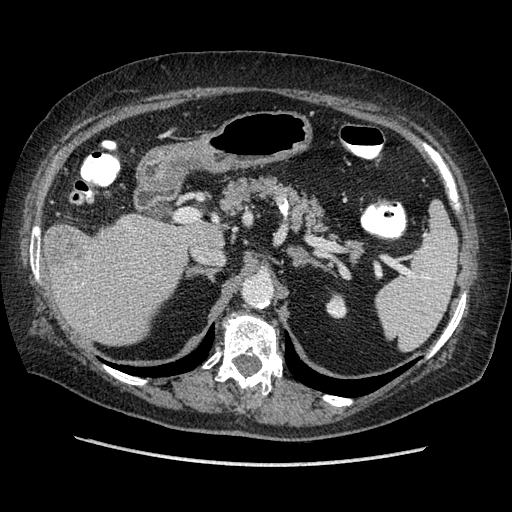

CT image.
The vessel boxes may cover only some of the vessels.
The liver tumor is at <bbox>45, 228, 90, 266</bbox>.